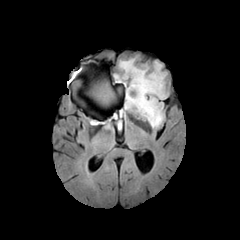
FLAIR MR image.
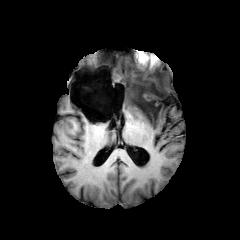
T1-weighted magnetic resonance.
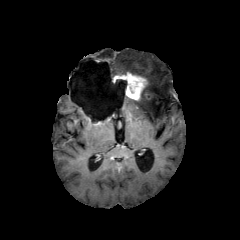
Post-contrast T1-weighted MRI.
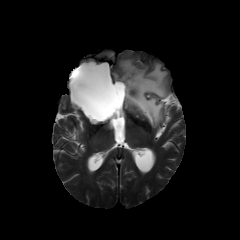
T2-weighted MR of the same slice.
Head
non-enhancing tumor core: <box>126,70,161,116</box>, <box>108,116,120,127</box>, <box>116,79,126,88</box>, <box>94,83,115,103</box> | enhancing tumor: <box>114,72,147,101</box> | edema: <box>119,59,168,129</box>